CT scan slice | Slice 333 of 689
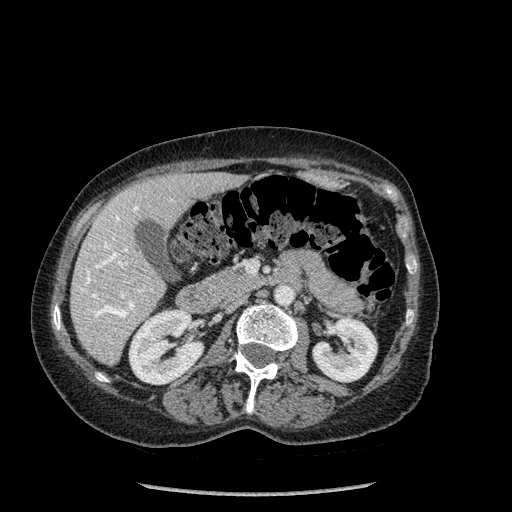 Annotated regions:
• kidney: 129:310:203:384, 313:318:376:381
• liver: 70:172:250:364
• bone: 406:310:413:324, 406:261:416:273, 53:305:60:330, 232:302:297:413, 95:372:108:381